MR image. Hippocampus.
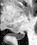

Posterior hippocampus = bbox(13, 31, 24, 39).